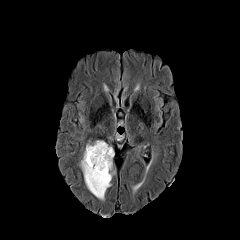
FLAIR MRI.
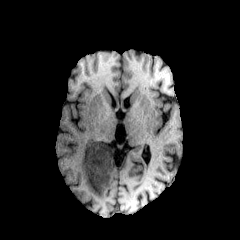
T1-weighted MR image of the same slice.
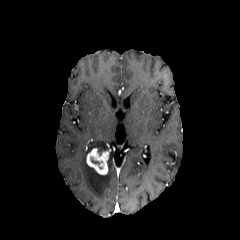
Post-contrast T1-weighted MR.
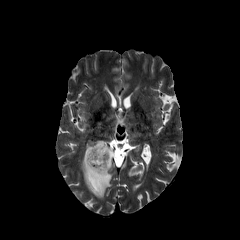
T2-weighted MR image of the same slice.
Enhancing tumor: 86 147 110 175.
Non-enhancing tumor core: 98 142 113 164.
Edema: 78 152 114 200, 87 140 104 152.